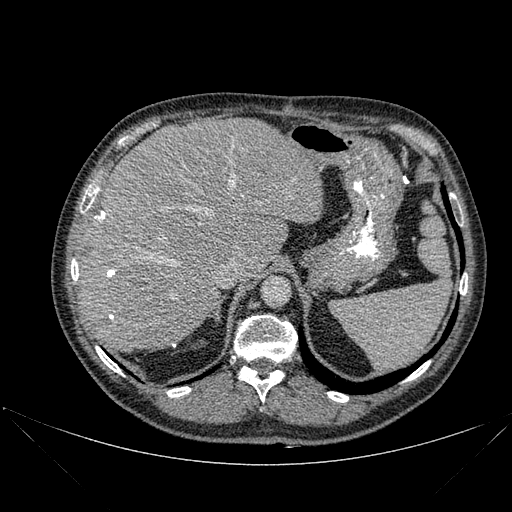
CT; Image size 512x512

Segmented structures:
• liver: (78,118,323,352)
• bone: (234,315,297,361), (405,360,430,381), (71,259,78,280), (96,346,122,374), (83,184,98,207), (459,275,467,294), (239,366,283,402), (327,391,348,402), (167,386,190,397)
• lung: (299,307,457,393), (441,185,464,269)